Liver. Slice index 8. 512x512. CT scan slice. 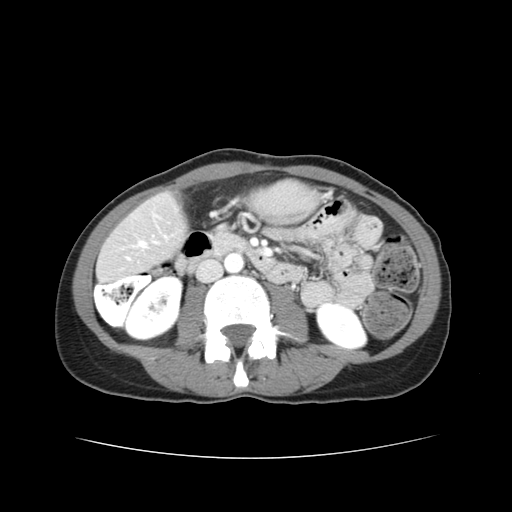
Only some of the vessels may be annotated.
<segmentation>
  <hepatic_vessel>140,242,145,246</hepatic_vessel>
</segmentation>